Slice 52/343, CT image
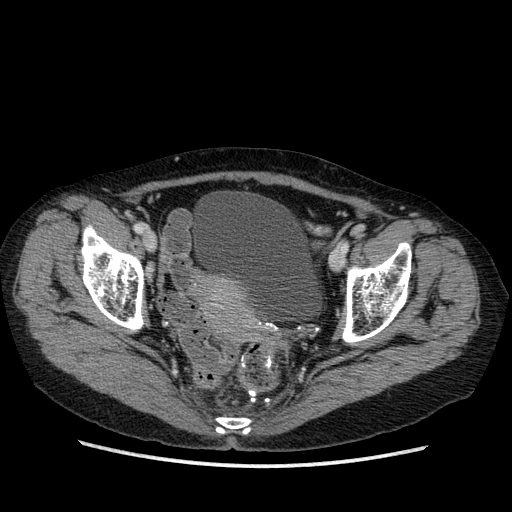

<segmentation>
  <urinary_bladder>189, 190, 324, 322</urinary_bladder>
</segmentation>